Brain; Slice 128/155; Image size 240x240
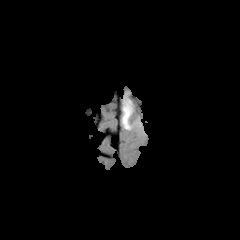
FLAIR magnetic resonance.
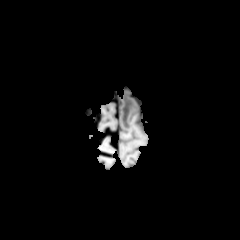
T1-weighted MR image.
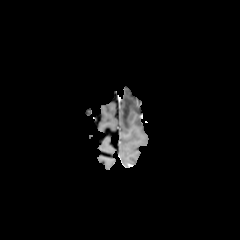
Post-contrast T1-weighted MR image of the same slice.
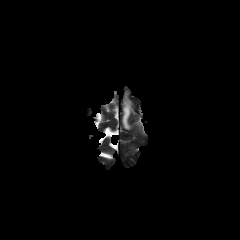
Same slice, T2-weighted MR.
The edema appears at [122, 97, 133, 130].